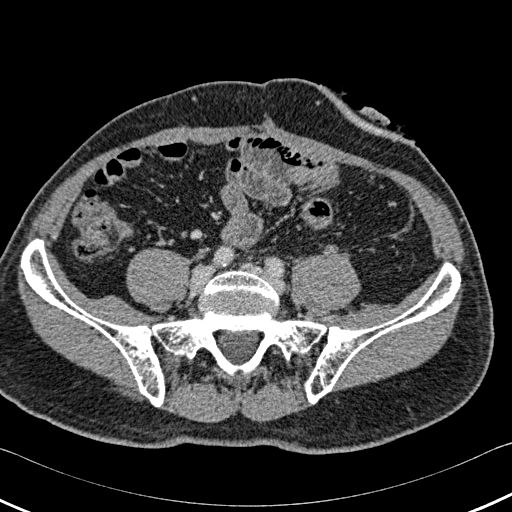 CT scan slice

{"bone": [{"x1": 21, "y1": 239, "x2": 460, "y2": 406}]}